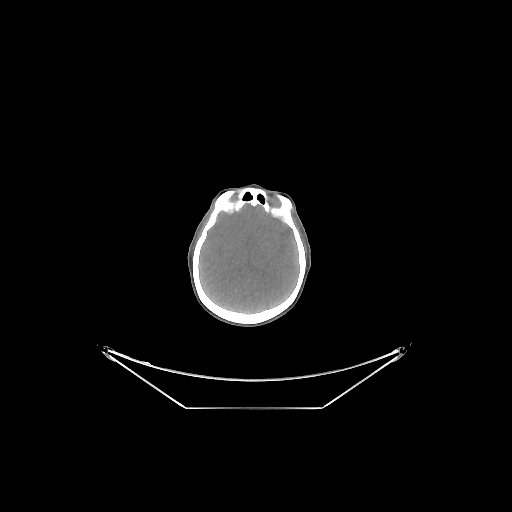
CT slice. Image size 512x512. Head.

<segmentation>
  <brain>198:203:299:313</brain>
  <bone>193:188:305:323</bone>
</segmentation>